Field of view 351 mm wide, 1.00 mm slice spacing. Chest. CT.

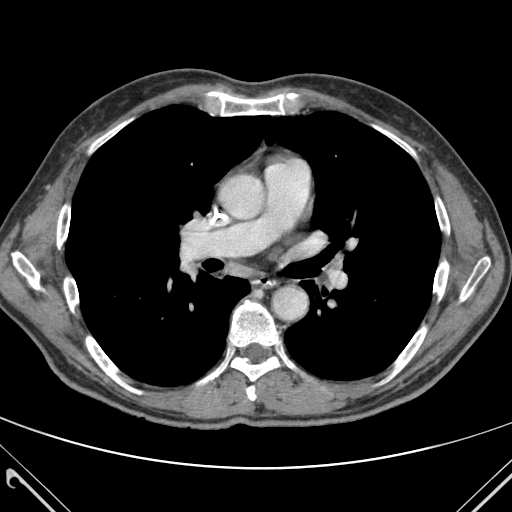
Lung — l=65, t=105, r=440, b=386.
Bone — l=373, t=125, r=414, b=154; l=230, t=300, r=279, b=346; l=90, t=119, r=132, b=151; l=246, t=386, r=255, b=400; l=390, t=327, r=426, b=377; l=12, t=252, r=40, b=289; l=207, t=92, r=299, b=115; l=433, t=261, r=448, b=299; l=64, t=278, r=78, b=311; l=57, t=205, r=70, b=247; l=198, t=351, r=279, b=384; l=435, t=198, r=449, b=233; l=280, t=352, r=294, b=368; l=460, t=257, r=489, b=300; l=86, t=337, r=140, b=393.